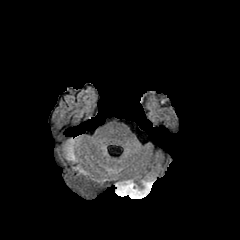
FLAIR magnetic resonance.
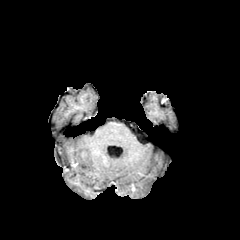
T1-weighted MRI.
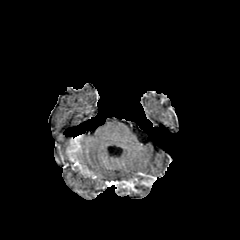
Post-contrast T1-weighted MR image of the same slice.
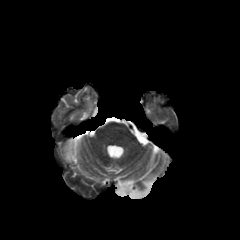
T2-weighted magnetic resonance.
Brain
Enhancing tumor = rect(116, 180, 136, 192).
Edema = rect(130, 184, 151, 197).
Non-enhancing tumor core = rect(129, 178, 139, 192); rect(114, 182, 131, 195).